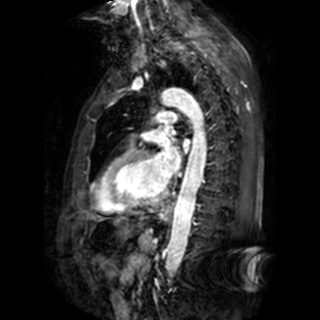 Magnetic resonance

2 left atrium regions are bounded by region(155, 136, 181, 178); region(184, 139, 189, 149).